Slice index 33, Computed tomography, Abdomen, Image width 370 mm

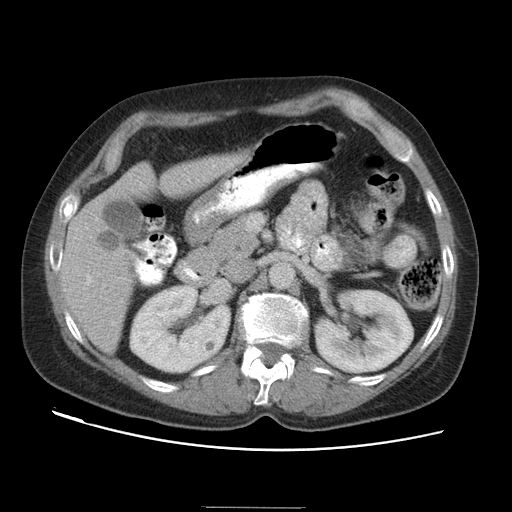
The pancreas appears at [188,214,259,277].